CT image; Image size 512x512; Field of view 389 mm wide, 5.00 mm slice spacing; Slice 24/40; Abdomen
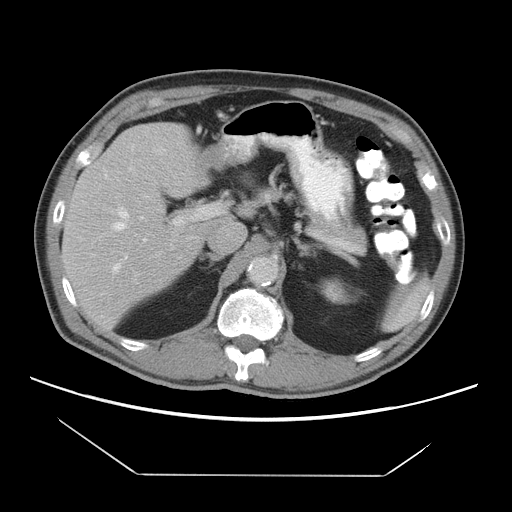

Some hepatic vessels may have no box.
12 hepatic vessel regions are located at bbox(143, 238, 145, 240); bbox(155, 146, 164, 153); bbox(105, 175, 107, 178); bbox(117, 207, 128, 219); bbox(111, 262, 120, 273); bbox(140, 216, 143, 219); bbox(124, 256, 127, 259); bbox(171, 202, 215, 226); bbox(116, 195, 120, 197); bbox(91, 254, 94, 256); bbox(171, 239, 173, 249); bbox(113, 221, 125, 230).